FLAIR magnetic resonance.
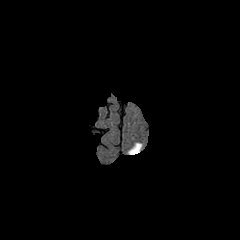
T1-weighted MR.
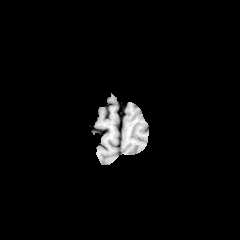
Post-contrast T1-weighted MR image.
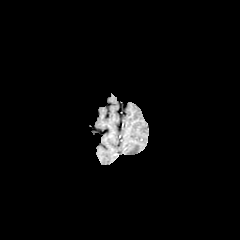
T2-weighted MR image.
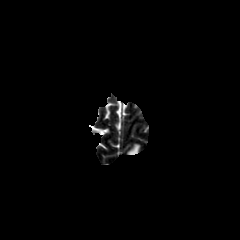
Head
Edema = 129, 143, 141, 154.